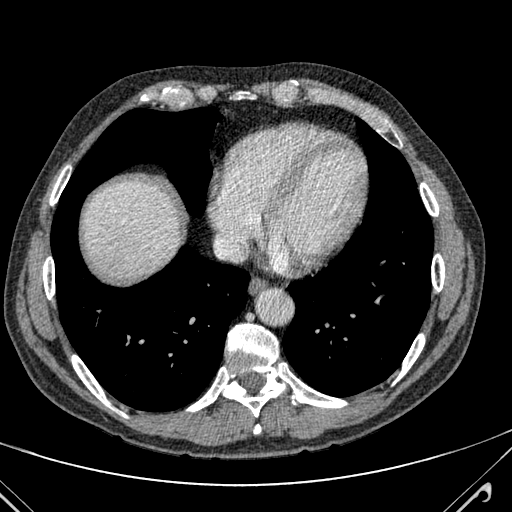 CT image
{"liver": ["rect(86, 184, 176, 276)"]}